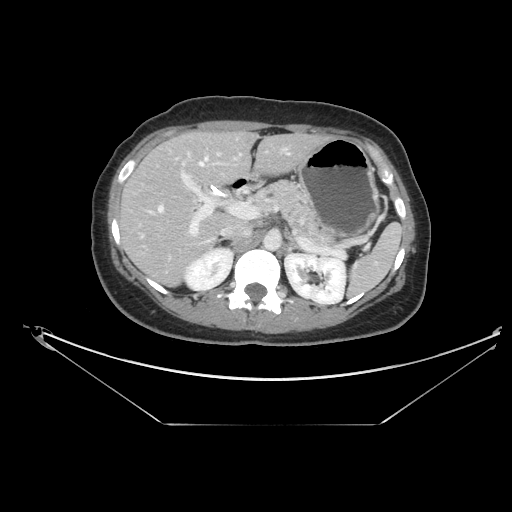
Abdomen. CT image.

pancreas:
  - left=258, top=182, right=341, bottom=245